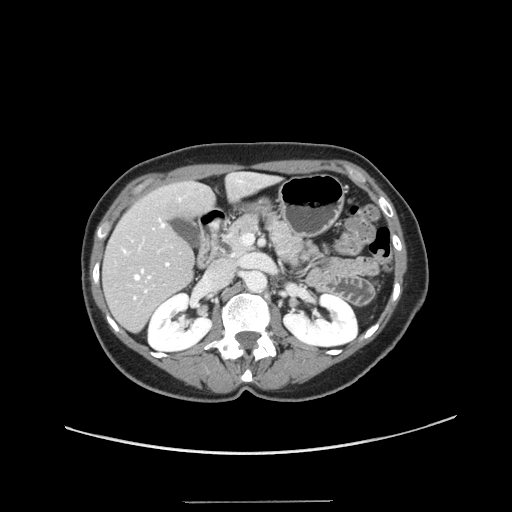

Liver. CT scan slice.

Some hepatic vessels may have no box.
Hepatic vessel — bbox(148, 276, 150, 277); bbox(135, 274, 139, 279); bbox(179, 198, 180, 199); bbox(167, 263, 168, 264); bbox(145, 289, 146, 291); bbox(141, 269, 143, 271); bbox(124, 250, 126, 253); bbox(159, 219, 164, 226); bbox(134, 296, 136, 298).